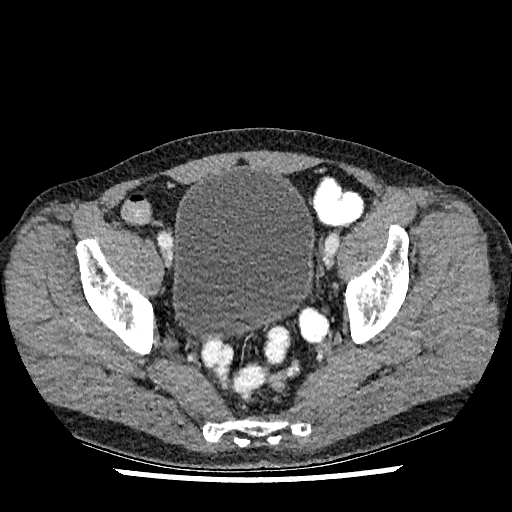
Lower abdomen. Image size 512x512. CT slice.
* urinary bladder: box=[173, 168, 312, 340]